Computed tomography | Slice index 406 | Field of view 400x400 mm | Image size 512x512 | Liver

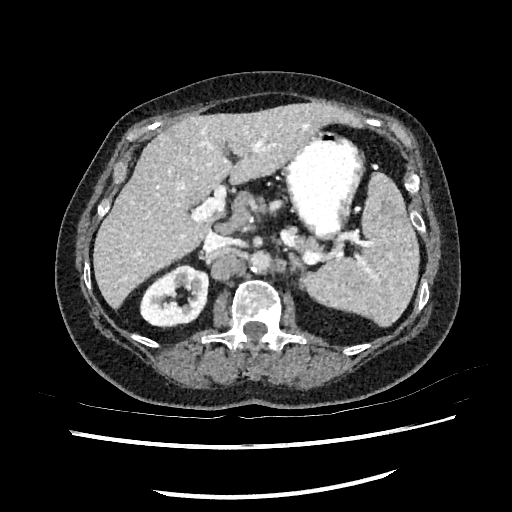
Liver at 93:102:362:308.
Kidney at 141:266:207:325.